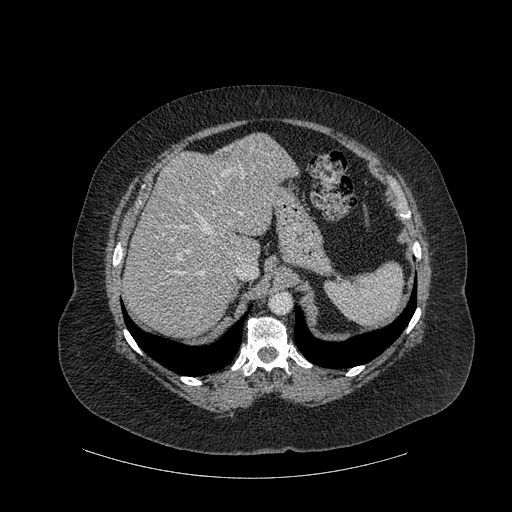

Abdomen. CT image.
liver:
  - x1=122, y1=133, x2=299, y2=337
lung:
  - x1=123, y1=309, x2=246, y2=376
  - x1=294, y1=286, x2=416, y2=368
bone:
  - x1=181, y1=377, x2=201, y2=385
  - x1=124, y1=329, x2=141, y2=353
  - x1=232, y1=317, x2=311, y2=375
  - x1=113, y1=243, x2=122, y2=265
  - x1=413, y1=242, x2=420, y2=257
  - x1=346, y1=366, x2=364, y2=376
  - x1=407, y1=308, x2=420, y2=332